Cardiac | MR image | Slice index 46

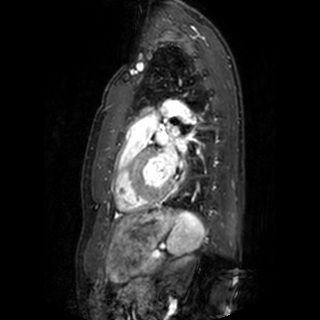 <segmentation>
  <left_atrium>bbox(156, 132, 177, 175); bbox(168, 127, 186, 151)</left_atrium>
</segmentation>